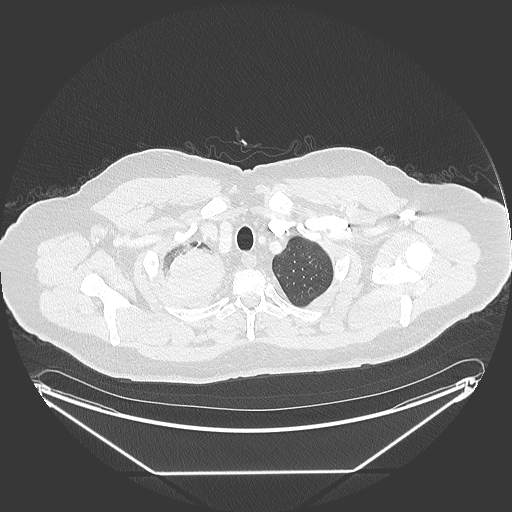

512x512, CT slice
Lung tumor: box=[163, 240, 224, 298].